Slice index 92, Head, 240x240 px
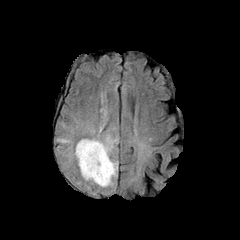
FLAIR MRI.
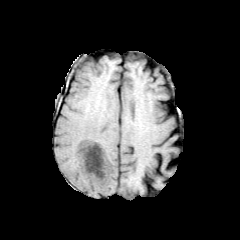
T1-weighted MRI.
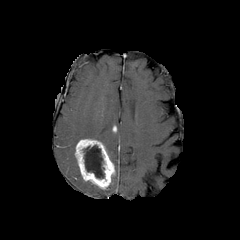
Same slice, post-contrast T1-weighted MRI.
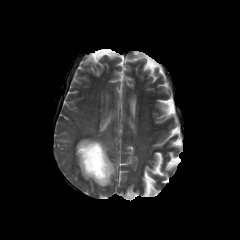
Same slice, T2-weighted magnetic resonance.
The non-enhancing tumor core appears at [82, 145, 105, 179]. The enhancing tumor is bounded by [75, 139, 115, 188]. 2 edema regions are located at [54, 100, 120, 190], [84, 180, 100, 195].